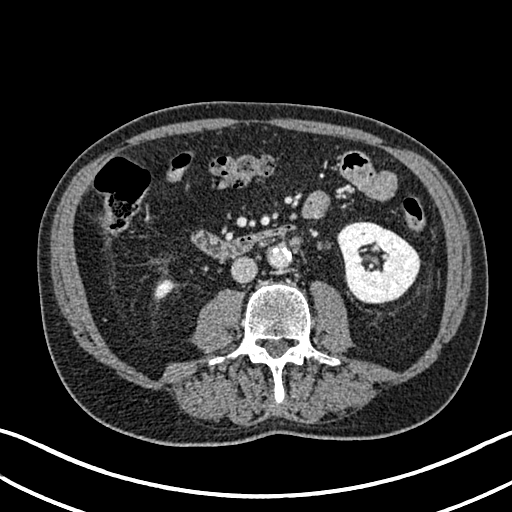 Abdomen, CT, 512x512
2 kidney regions are located at (x1=338, y1=223, x2=419, y2=302), (x1=156, y1=281, x2=172, y2=297).